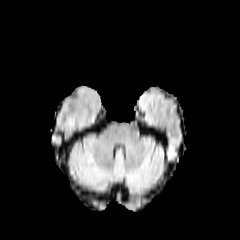
FLAIR magnetic resonance.
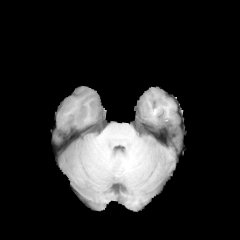
T1-weighted magnetic resonance.
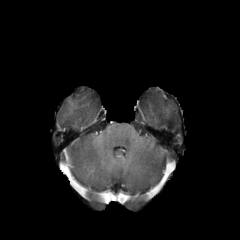
Post-contrast T1-weighted MR image.
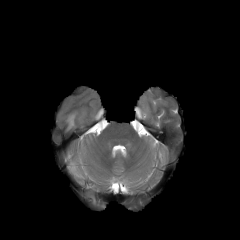
T2-weighted MR image.
Head
The edema is at box(68, 115, 75, 128).